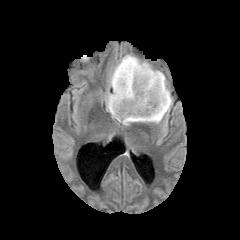
FLAIR magnetic resonance.
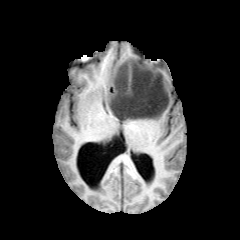
Same slice, T1-weighted MR.
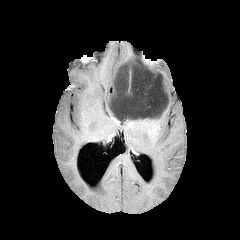
Post-contrast T1-weighted magnetic resonance.
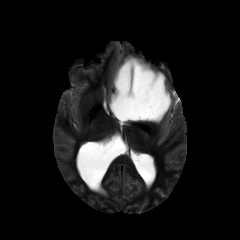
Same slice, T2-weighted magnetic resonance.
240x240; Brain
Edema = [103, 53, 173, 127].
Enhancing tumor = [128, 69, 131, 93].
Non-enhancing tumor core = [110, 59, 169, 122].